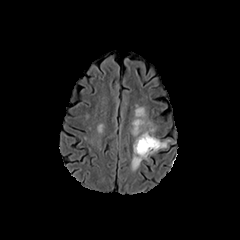
FLAIR magnetic resonance.
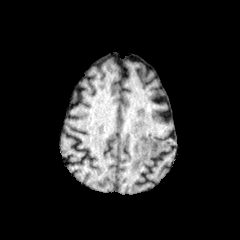
T1-weighted magnetic resonance of the same slice.
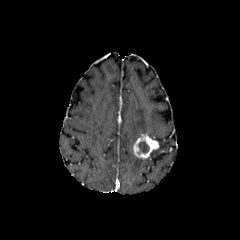
Post-contrast T1-weighted MR of the same slice.
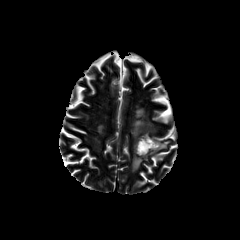
T2-weighted MR image.
Head, Image size 240x240
Segmented structures:
- enhancing tumor: [133, 129, 159, 159]
- edema: [130, 154, 143, 172], [150, 140, 171, 155], [131, 108, 155, 142]
- non-enhancing tumor core: [138, 140, 149, 152]